FLAIR MR.
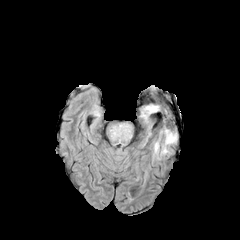
T1-weighted MR.
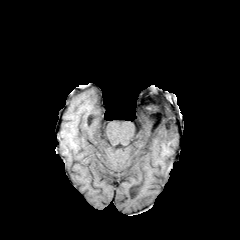
Post-contrast T1-weighted MR image.
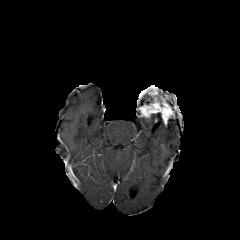
T2-weighted magnetic resonance.
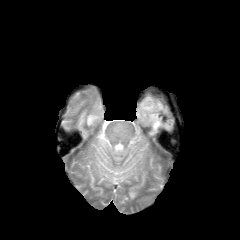
{
  "enhancing_tumor": [
    "box=[140, 100, 170, 118]"
  ],
  "edema": [
    "box=[154, 128, 173, 154]",
    "box=[112, 132, 125, 141]"
  ]
}